Slice 568/624. Computed tomography. Abdomen.

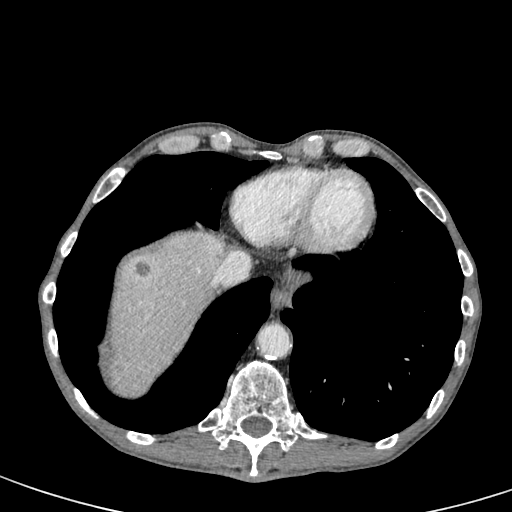 liver: (left=110, top=231, right=226, bottom=397) | liver lesion: (left=295, top=273, right=308, bottom=281), (left=135, top=262, right=149, bottom=275)